FLAIR magnetic resonance.
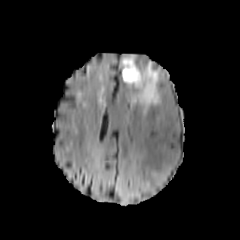
T1-weighted MR image.
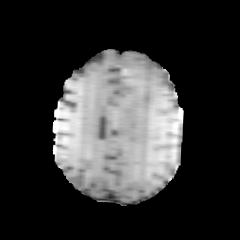
Post-contrast T1-weighted MR image.
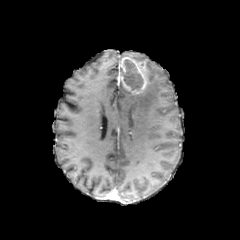
T2-weighted MR image.
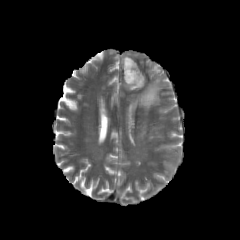
Brain
edema:
  - left=128, top=61, right=161, bottom=110
non-enhancing_tumor_core:
  - left=121, top=59, right=143, bottom=92
enhancing_tumor:
  - left=121, top=57, right=147, bottom=94
  - left=121, top=76, right=130, bottom=91